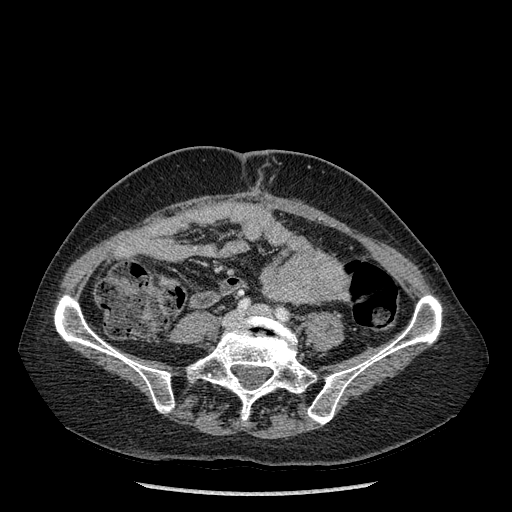 512x512 px; CT

{"bone": ["l=307, t=294, r=441, b=424", "l=187, t=315, r=316, b=420", "l=54, t=295, r=174, b=413"]}